240x240 px. Slice 96/155. Head.
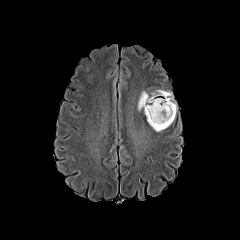
FLAIR magnetic resonance.
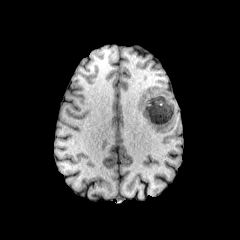
T1-weighted magnetic resonance.
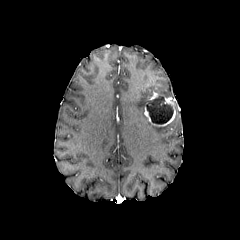
Post-contrast T1-weighted magnetic resonance.
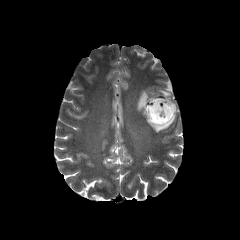
T2-weighted MR.
The enhancing tumor is at 143 92 175 127. The non-enhancing tumor core is located at 146 96 173 124. 3 edema regions are bounded by 137 90 150 111, 156 90 172 97, 148 120 173 131.